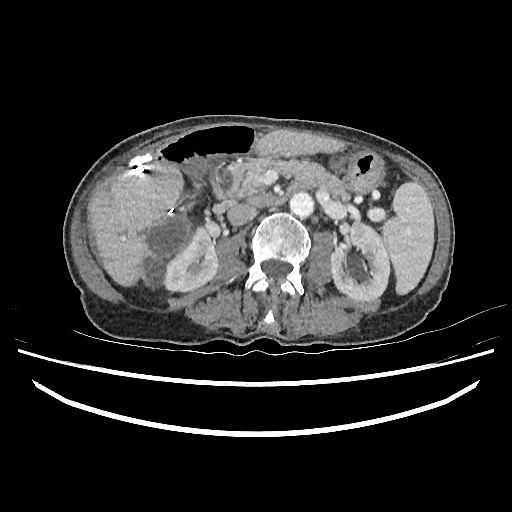 CT slice. Liver. 512x512.

Segmented structures:
* liver lesion: 90, 238, 101, 263; 141, 215, 189, 287
* kidney: 331, 221, 389, 300; 165, 220, 219, 291
* liver: 159, 256, 172, 286; 256, 130, 345, 155; 88, 165, 183, 285; 175, 225, 191, 253